Brain, Slice 107/155, 240x240 px
FLAIR MRI.
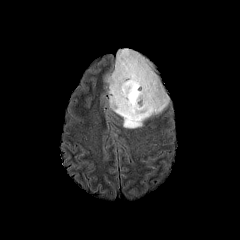
T1-weighted MR image.
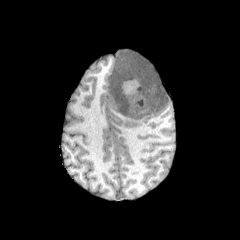
Post-contrast T1-weighted MR image.
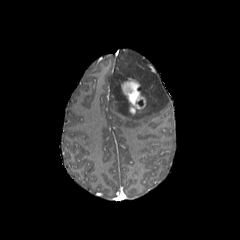
T2-weighted MR image.
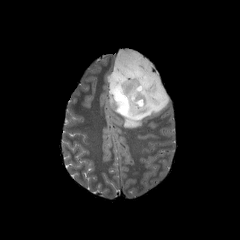
Non-enhancing tumor core at 137,76,144,91.
Enhancing tumor at 121,75,146,115.
Edema at 108,49,169,128.